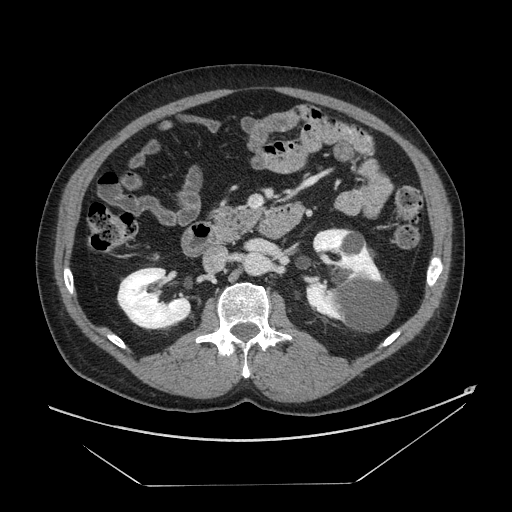 Computed tomography, Abdomen
Annotated regions:
* pancreas: [210, 209, 261, 241]